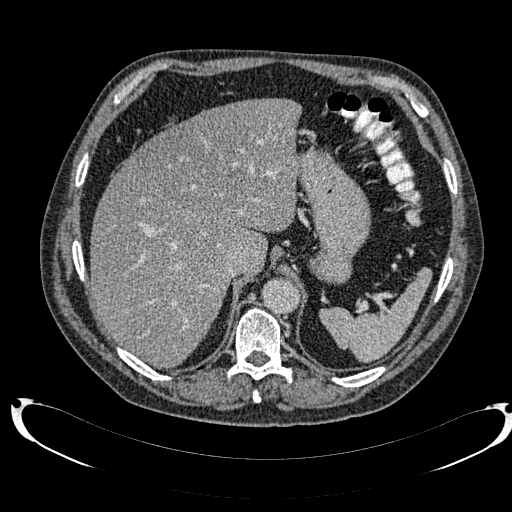
CT; Abdomen
The hepatic lesion is located at <bbox>134, 103, 263, 211</bbox>. The liver lies within <bbox>91, 99, 299, 367</bbox>.